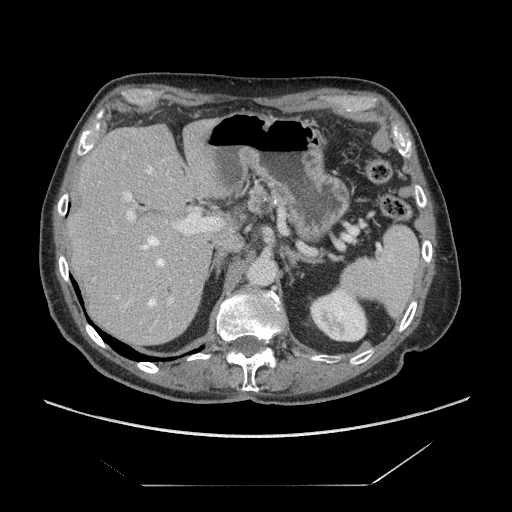
CT scan slice. pancreas:
  - 245 183 270 213